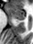 Magnetic resonance

Posterior hippocampus: x1=19 y1=20 x2=22 y2=20.
Anterior hippocampus: x1=8 y1=7 x2=24 y2=19.